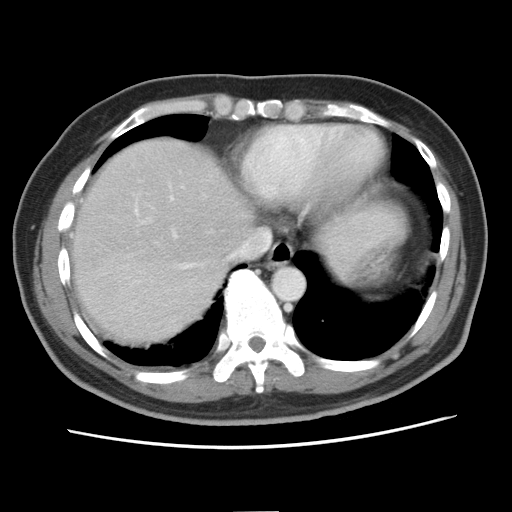

Abdomen, Computed tomography, Image size 512x512
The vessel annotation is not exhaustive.
- hepatic vessel: box=[169, 196, 173, 200]; box=[172, 231, 175, 237]; box=[134, 202, 137, 214]; box=[226, 232, 269, 259]; box=[179, 264, 195, 269]; box=[139, 221, 143, 223]